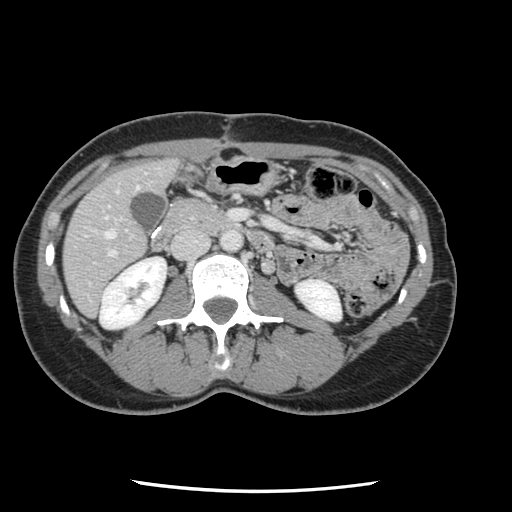 CT slice
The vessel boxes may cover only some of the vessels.
hepatic vessel: [x1=105, y1=230, x2=114, y2=237], [x1=108, y1=250, x2=114, y2=255], [x1=136, y1=187, x2=138, y2=188], [x1=105, y1=216, x2=106, y2=217]